FLAIR magnetic resonance.
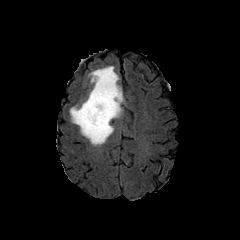
T1-weighted MRI.
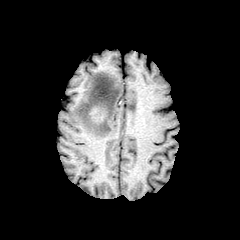
Post-contrast T1-weighted MR.
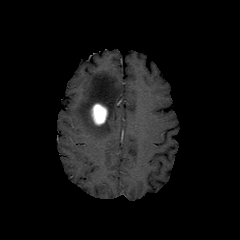
T2-weighted MR.
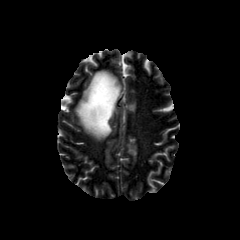
Head, 240x240 px
Edema = <bbox>69, 66, 123, 145</bbox>.
Enhancing tumor = <bbox>90, 103, 108, 125</bbox>.